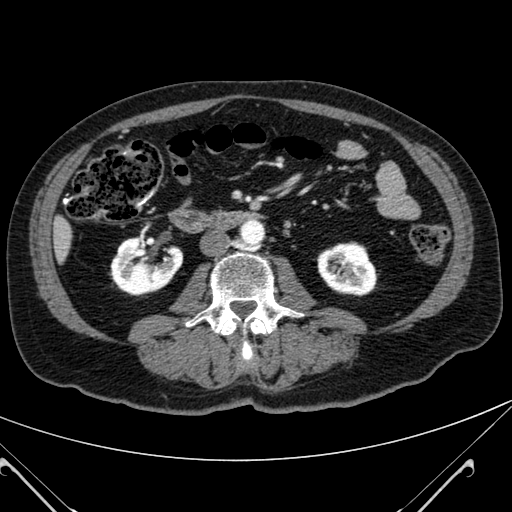 CT.

* liver: bbox(52, 218, 71, 258)
* kidney: bbox(112, 237, 181, 293); bbox(318, 244, 375, 294)